Field of view 403 mm wide, 5.00 mm slice spacing. CT image. Liver. 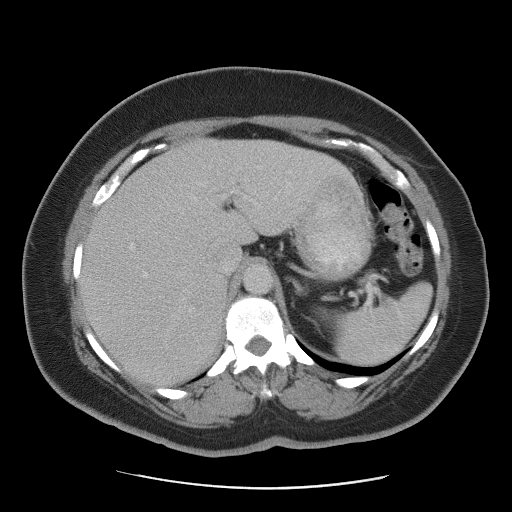 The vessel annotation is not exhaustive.
2 hepatic vessel regions appear at box=[222, 195, 225, 198]; box=[130, 244, 135, 248].